Computed tomography, 512x512, Slice index 39

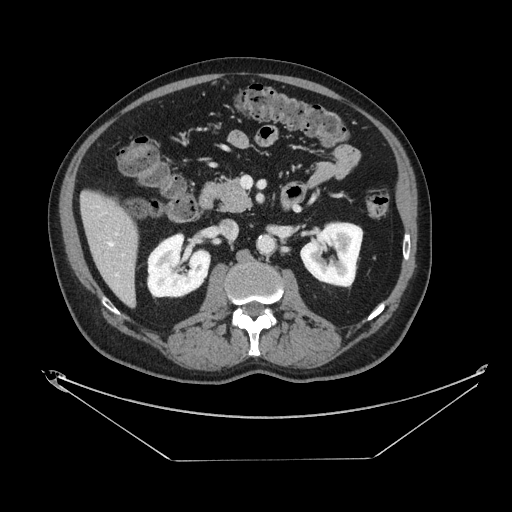 Pancreas — 215 178 251 212.